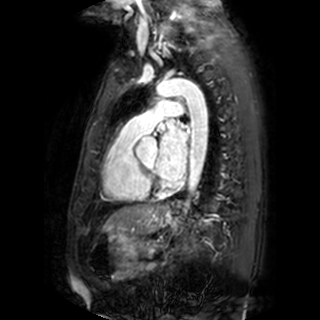
MR. 320x320. Cardiac. The left atrium is located at rect(155, 119, 187, 181).